Head. 240x240. Slice index 77.
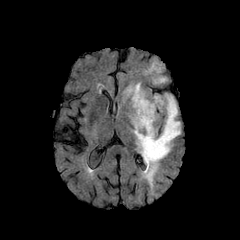
FLAIR MRI.
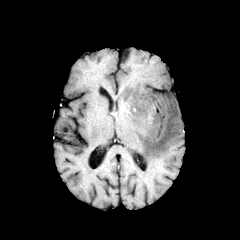
T1-weighted magnetic resonance.
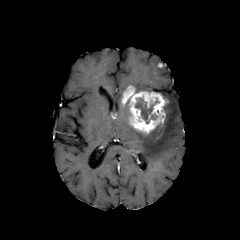
Post-contrast T1-weighted MR image.
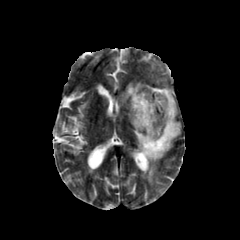
T2-weighted MR.
Annotated regions:
* non-enhancing tumor core: box=[136, 102, 149, 122]
* enhancing tumor: box=[122, 85, 169, 134]
* edema: box=[132, 82, 141, 90]; box=[133, 93, 180, 183]